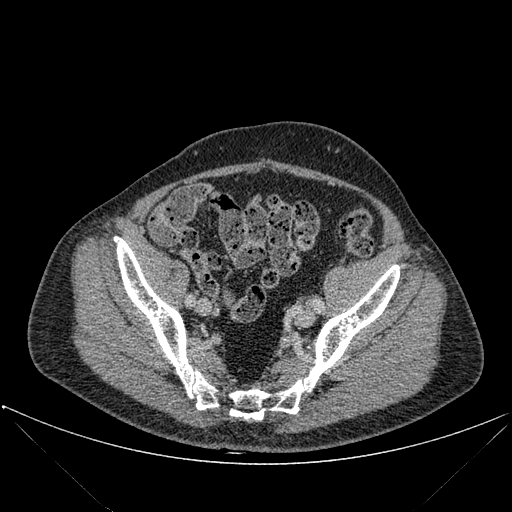
CT scan slice
Bone: bbox(114, 236, 218, 409); bbox(229, 389, 270, 419); bbox(270, 265, 399, 413).